Abdomen; CT scan slice; Image width 339 mm
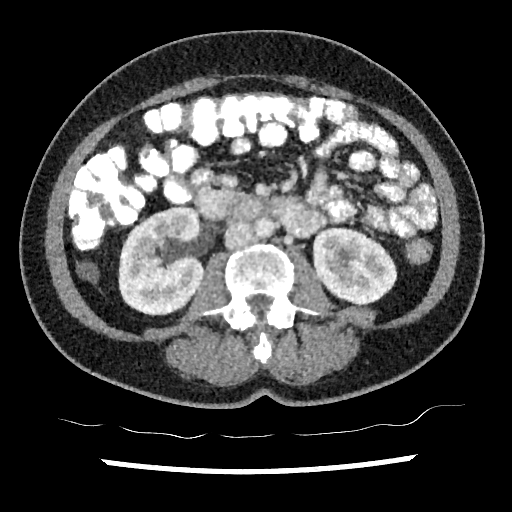 2 kidney regions are bounded by <box>119,208,202,314</box>, <box>314,228,396,303</box>.